512x512 px; CT image
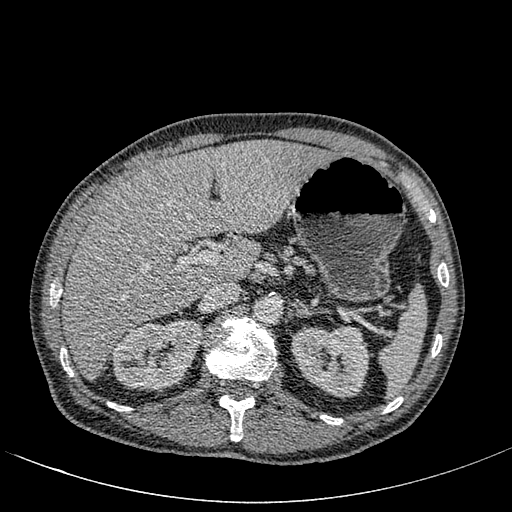 The liver is located at 62, 140, 331, 379. The liver lesion appears at 155, 168, 166, 179. 2 kidney regions are bounded by 112, 320, 203, 389; 292, 326, 368, 396.